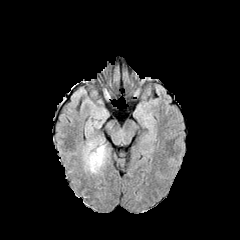
FLAIR MR image.
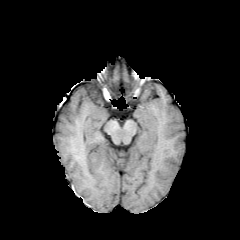
Same slice, T1-weighted MR.
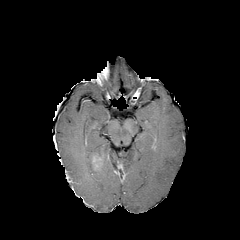
Post-contrast T1-weighted MRI of the same slice.
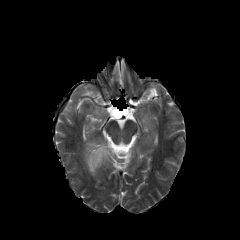
T2-weighted magnetic resonance.
Head, 240x240
Enhancing tumor = box(92, 153, 104, 170).
Edema = box(81, 139, 110, 174).